FLAIR MR.
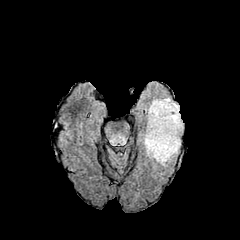
T1-weighted MR.
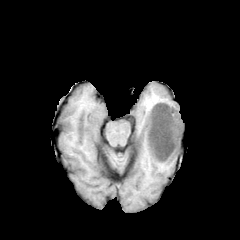
Post-contrast T1-weighted MR image.
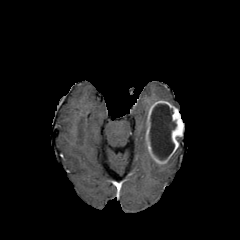
T2-weighted magnetic resonance.
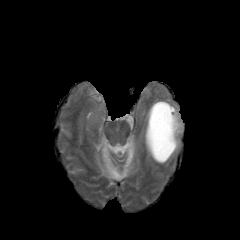
non-enhancing_tumor_core:
  - <bbox>150, 104, 175, 159</bbox>
edema:
  - <bbox>143, 136, 154, 161</bbox>
  - <bbox>150, 98, 178, 107</bbox>
enhancing_tumor:
  - <bbox>144, 100, 183, 163</bbox>